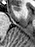 35x47 px, Medial temporal lobe, Magnetic resonance
Annotated regions:
* anterior hippocampus: box=[13, 5, 20, 10]